Slice 90 of 155
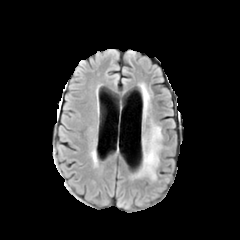
FLAIR MRI.
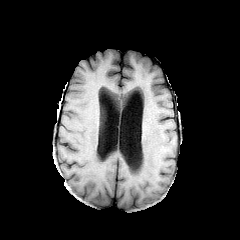
Same slice, T1-weighted MR.
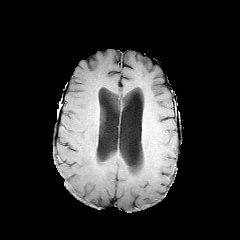
Same slice, post-contrast T1-weighted MRI.
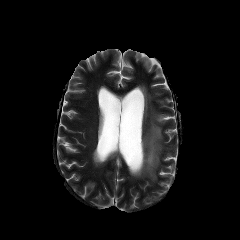
T2-weighted magnetic resonance.
Annotated regions:
• edema: 132:123:161:179, 141:84:149:119